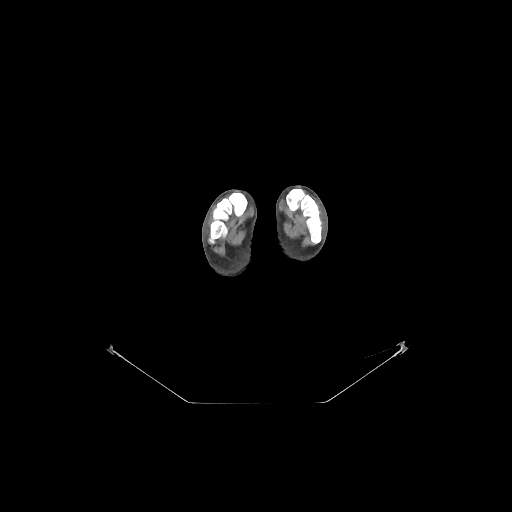

CT image
Annotated regions:
• bone: bbox=[286, 189, 321, 243]; bbox=[209, 193, 246, 242]